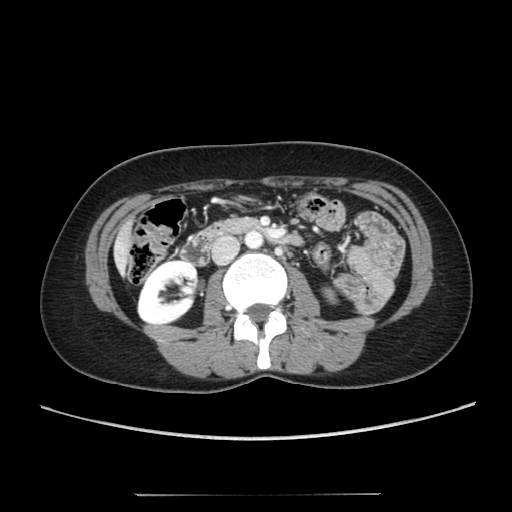 CT image. Liver. 512x512 px.
liver: 114 216 134 277 | kidney: 139 261 195 323